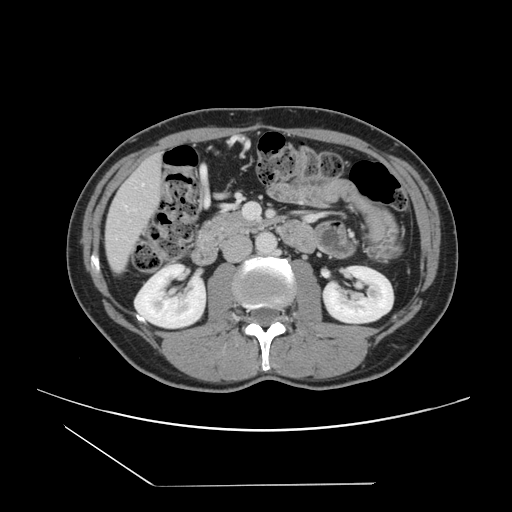
Computed tomography

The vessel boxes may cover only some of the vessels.
hepatic vessel: bbox=[134, 209, 136, 210]; bbox=[123, 204, 124, 206]